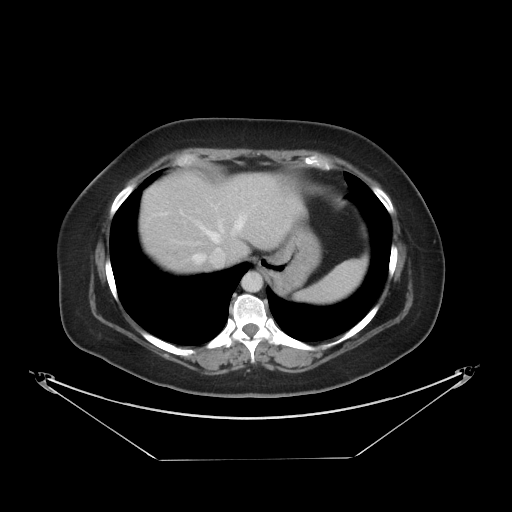
512x512 px, CT slice
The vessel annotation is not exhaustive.
hepatic vessel: 196, 221, 219, 242; 218, 219, 222, 232; 232, 214, 245, 233; 252, 204, 256, 206; 213, 206, 216, 209; 193, 254, 204, 262